Abdomen. CT slice.

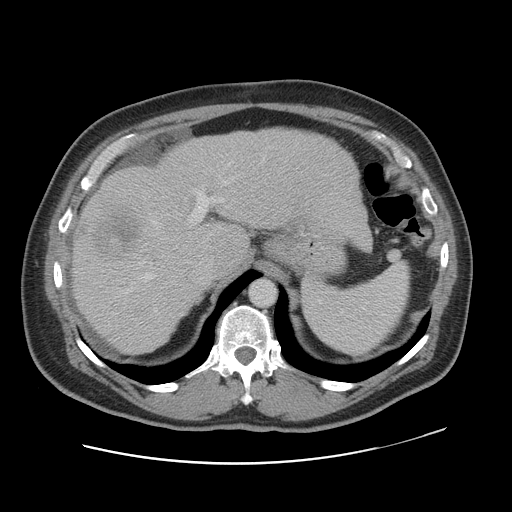

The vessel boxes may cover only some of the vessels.
Annotated regions:
• hepatic vessel (largest 15 of 21): l=151, t=220, r=162, b=228; l=202, t=171, r=205, b=173; l=137, t=256, r=152, b=268; l=184, t=198, r=186, b=200; l=233, t=199, r=235, b=202; l=188, t=185, r=224, b=228; l=229, t=174, r=236, b=181; l=143, t=272, r=155, b=281; l=260, t=156, r=264, b=164; l=254, t=199, r=257, b=201; l=225, t=161, r=232, b=167; l=204, t=233, r=210, b=241; l=222, t=180, r=228, b=185; l=218, t=175, r=220, b=177; l=122, t=282, r=134, b=293
• liver tumor: l=92, t=208, r=148, b=261